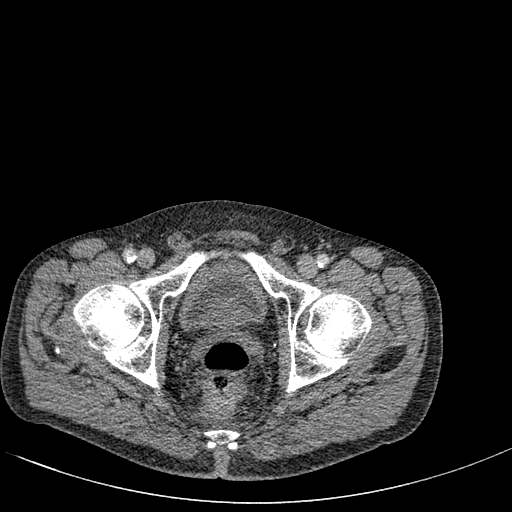

CT slice
Urinary bladder = <bbox>177, 251, 269, 334</bbox>.